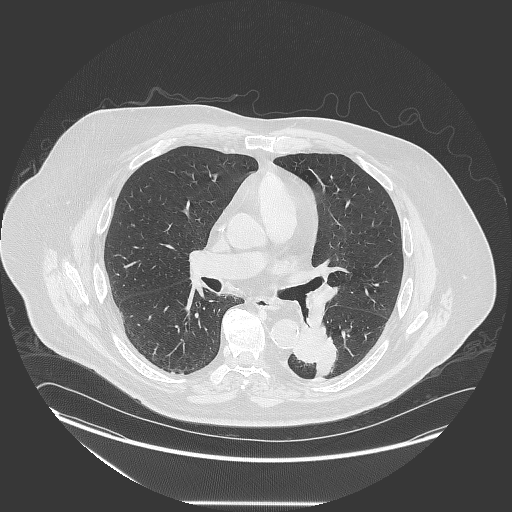 Chest | CT
The lung tumor is bounded by 291,317,339,379.